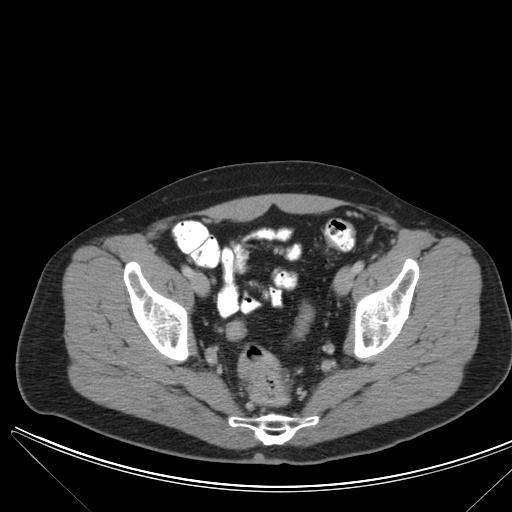
CT image

The colon tumor is bounded by [238,351,290,405].